FLAIR MR image.
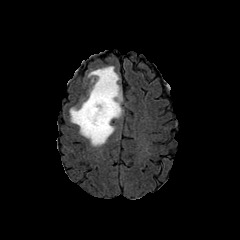
T1-weighted MRI.
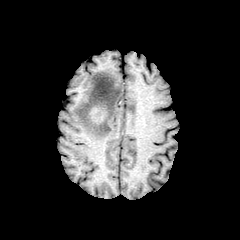
Post-contrast T1-weighted MR.
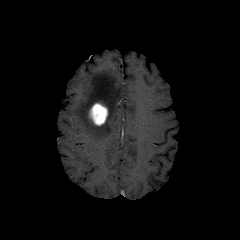
T2-weighted MRI.
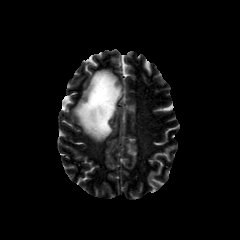
Enhancing tumor — x1=88, y1=102, x2=108, y2=126.
Edema — x1=69, y1=66, x2=123, y2=147.